Chest; Field of view 335 mm wide, 1.00 mm slice spacing; CT slice; Slice 381/565

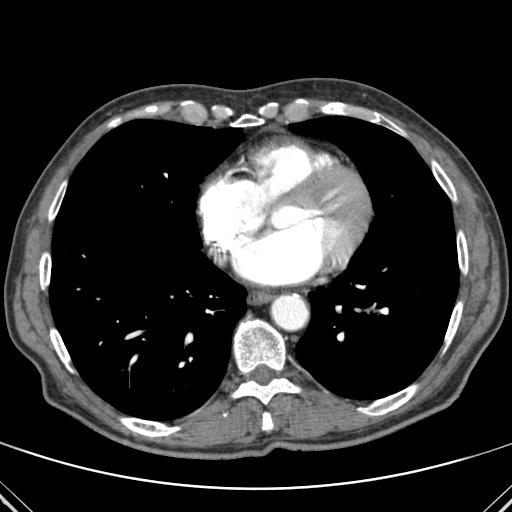
Bone — bbox=[231, 114, 264, 126]; bbox=[445, 302, 462, 345]; bbox=[39, 253, 51, 289]; bbox=[145, 106, 157, 113]; bbox=[232, 376, 300, 404]; bbox=[262, 412, 272, 429]; bbox=[120, 418, 180, 436]; bbox=[234, 319, 285, 374]; bbox=[432, 161, 456, 201]; bbox=[50, 329, 72, 371]; bbox=[322, 102, 400, 129]; bbox=[48, 183, 64, 220]; bbox=[358, 385, 417, 415]; bbox=[457, 231, 468, 273].
Lung — bbox=[289, 116, 458, 399]; bbox=[49, 119, 246, 420].